CT scan slice, Slice 242 of 574 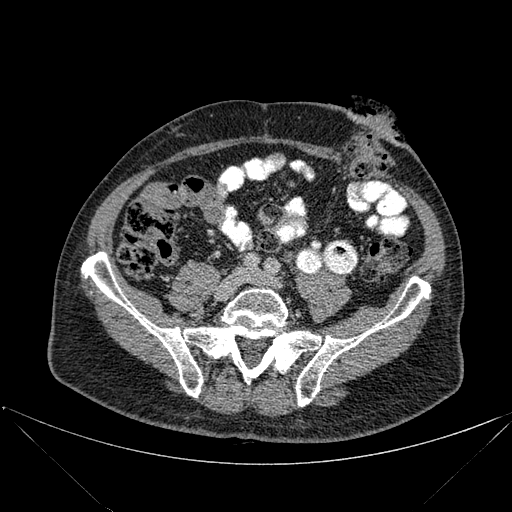

Annotated regions:
• bone: (81, 252, 430, 406)